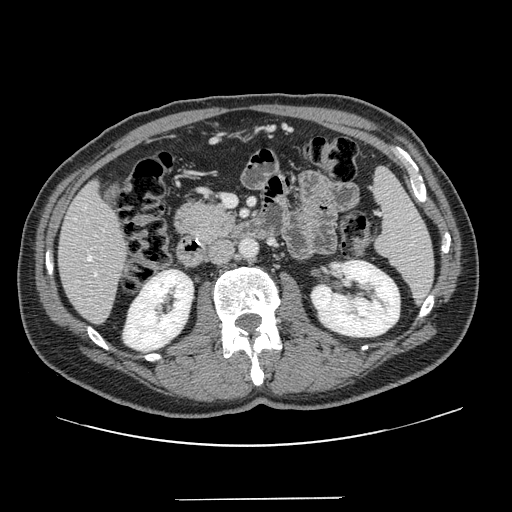

Abdomen, CT image, 512x512 px
Pancreas: left=172, top=197, right=238, bottom=249.
Pancreatic tumor: left=190, top=205, right=237, bottom=245.